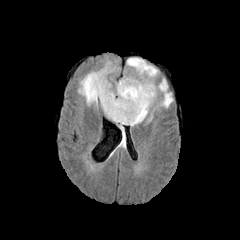
FLAIR MR.
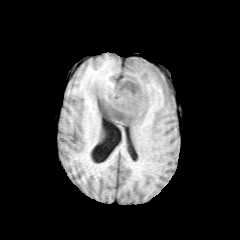
T1-weighted MRI.
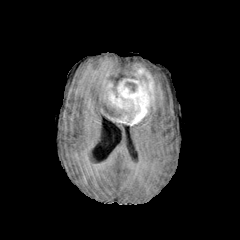
Post-contrast T1-weighted magnetic resonance.
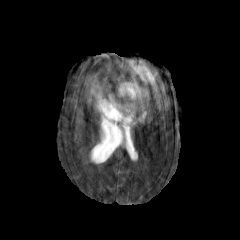
T2-weighted MRI.
Non-enhancing tumor core = box(103, 104, 122, 118); box(126, 83, 136, 92).
Enhancing tumor = box(107, 63, 156, 125); box(100, 109, 117, 121).
Edema = box(116, 119, 125, 147); box(124, 57, 173, 110); box(131, 113, 152, 127); box(77, 61, 115, 111).